CT slice. Liver. 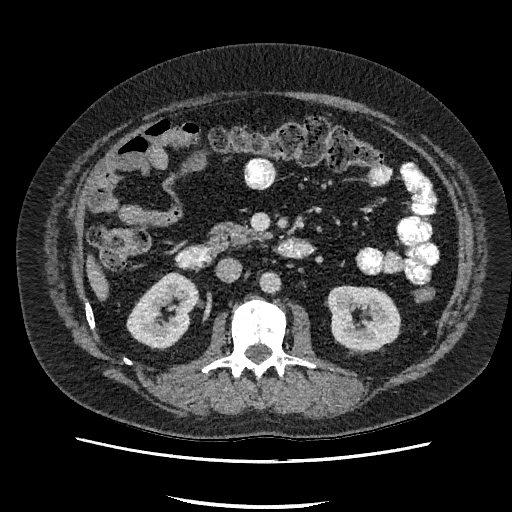

{
  "kidney": [
    "box=[329, 287, 399, 349]",
    "box=[128, 274, 197, 347]"
  ],
  "liver": [
    "box=[89, 263, 108, 297]"
  ]
}